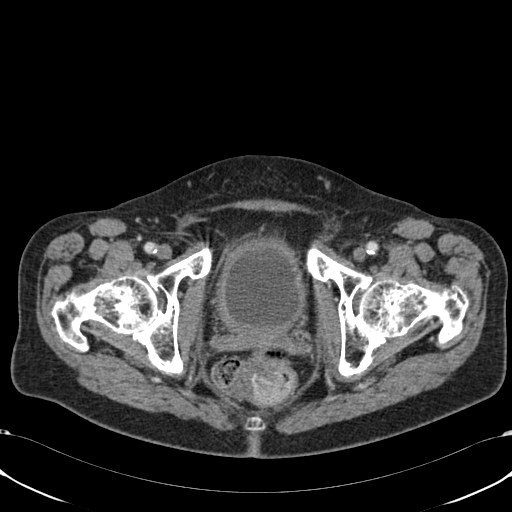 Computed tomography, Lower abdomen

The urinary bladder is located at (225,249,299,328).